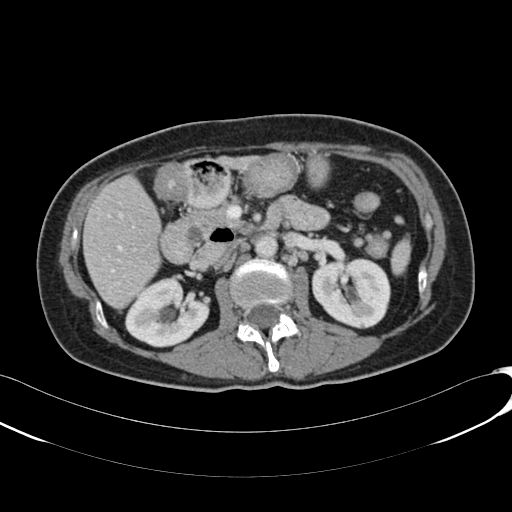
CT slice
Segmented structures:
• kidney: [313, 260, 389, 326], [126, 279, 208, 345]
• liver: [218, 155, 259, 168], [83, 174, 160, 307]